Field of view 385 mm wide, 1.50 mm slice spacing. Computed tomography.

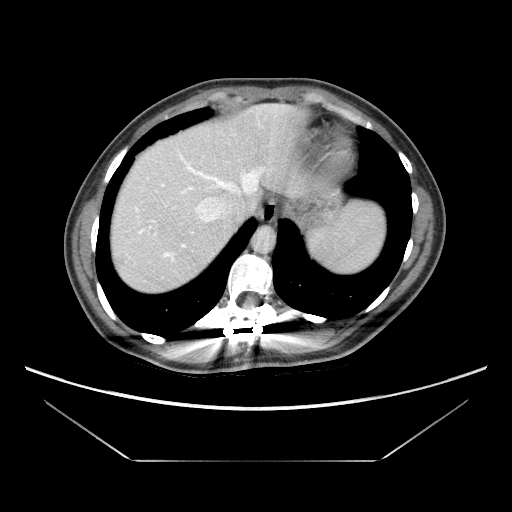

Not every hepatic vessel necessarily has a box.
hepatic vessel: (194,197,232,222), (180,186,194,193), (191,232,192,233), (182,244,184,246), (163,252,174,259), (176,150,263,193)